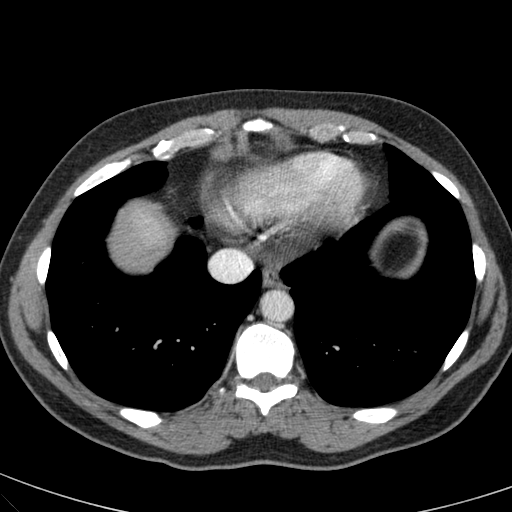

Image size 512x512; CT slice
Liver: box(116, 207, 168, 248).